Slice 112/155, Brain
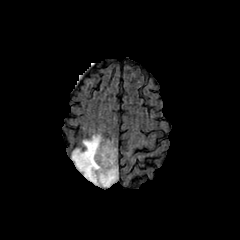
FLAIR magnetic resonance.
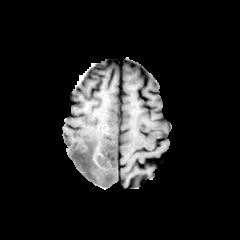
T1-weighted MRI of the same slice.
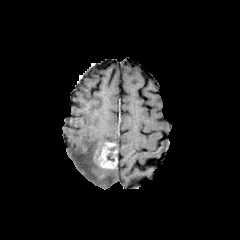
Post-contrast T1-weighted MR.
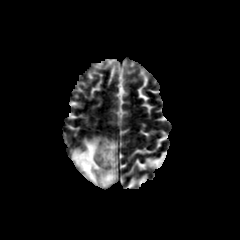
T2-weighted MR.
enhancing tumor: region(94, 141, 117, 180) | edema: region(71, 135, 118, 187)